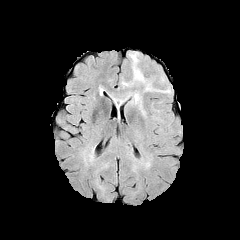
FLAIR MR.
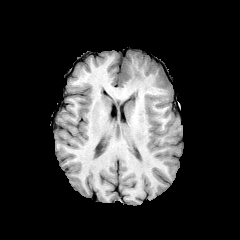
T1-weighted MR.
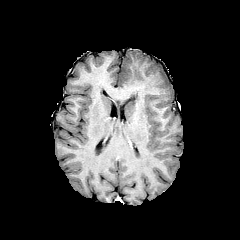
Same slice, post-contrast T1-weighted MR.
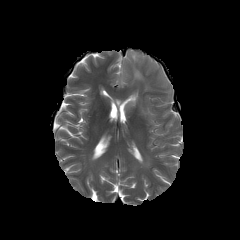
T2-weighted MR image.
Edema: [112, 98, 128, 103], [120, 52, 152, 114].